Brain; 240x240
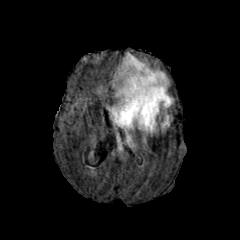
FLAIR MRI.
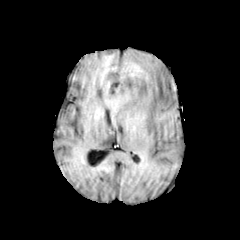
T1-weighted magnetic resonance of the same slice.
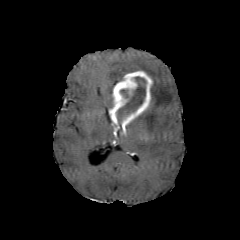
Post-contrast T1-weighted MRI.
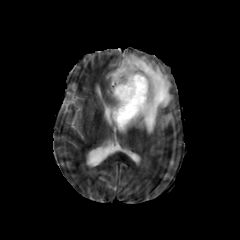
T2-weighted MRI.
Edema: <bbox>111, 52, 173, 133</bbox>, <bbox>161, 114, 170, 127</bbox>.
Enhancing tumor: <bbox>109, 70, 152, 126</bbox>.
Non-enhancing tumor core: <bbox>117, 76, 146, 123</bbox>.